Slice index 20; CT slice
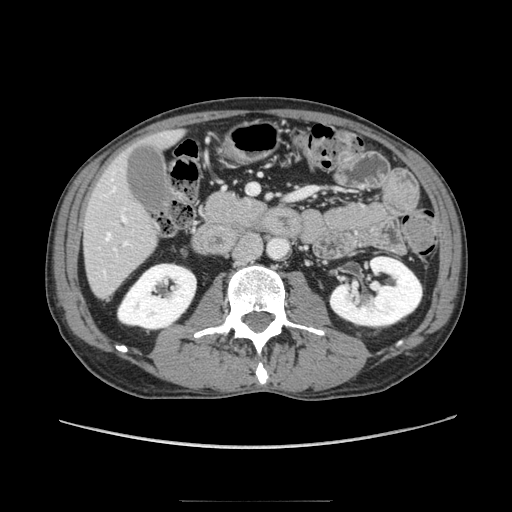

Pancreas: bounding box box=[203, 192, 265, 227].